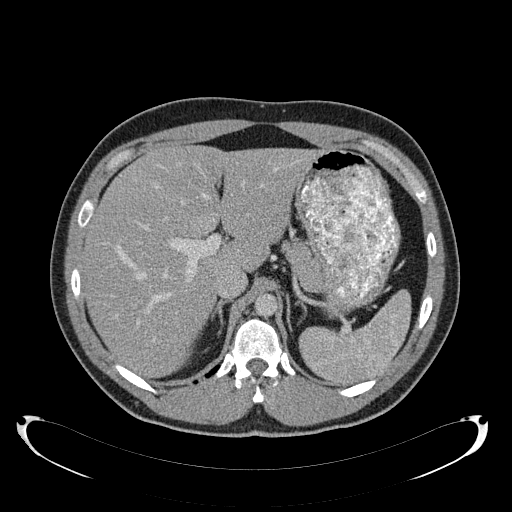
512x512 px. CT image. Abdomen.

The liver is located at <box>85,145,325,377</box>.